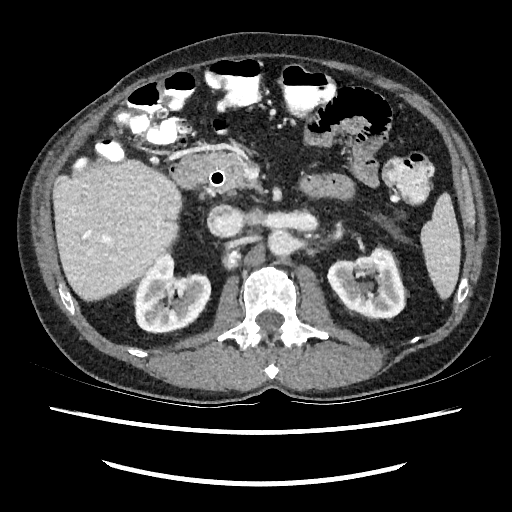 CT scan slice | Liver
Liver at {"x1": 54, "y1": 161, "x2": 180, "y2": 299}.
Kidney at {"x1": 328, "y1": 249, "x2": 403, "y2": 317}, {"x1": 136, "y1": 254, "x2": 210, "y2": 331}.